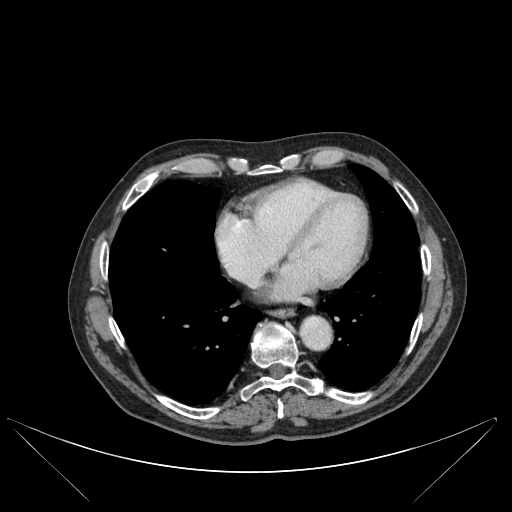
Image size 512x512, Thorax, CT image
2 lung regions are located at {"x1": 109, "y1": 181, "x2": 262, "y2": 404}, {"x1": 319, "y1": 164, "x2": 420, "y2": 390}. 12 bone regions are bounded by {"x1": 278, "y1": 400, "x2": 282, "y2": 417}, {"x1": 241, "y1": 371, "x2": 323, "y2": 399}, {"x1": 409, "y1": 315, "x2": 422, "y2": 350}, {"x1": 157, "y1": 396, "x2": 219, "y2": 419}, {"x1": 254, "y1": 166, "x2": 280, "y2": 174}, {"x1": 99, "y1": 246, "x2": 108, "y2": 276}, {"x1": 109, "y1": 318, "x2": 123, "y2": 345}, {"x1": 251, "y1": 323, "x2": 297, "y2": 367}, {"x1": 421, "y1": 245, "x2": 430, "y2": 274}, {"x1": 123, "y1": 173, "x2": 157, "y2": 209}, {"x1": 401, "y1": 189, "x2": 417, "y2": 211}, {"x1": 326, "y1": 389, "x2": 370, "y2": 404}.